Head
FLAIR MR image.
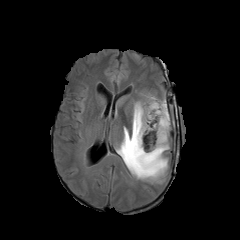
T1-weighted MR image.
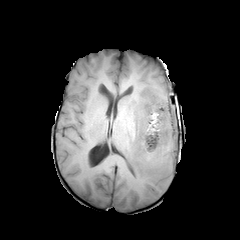
Post-contrast T1-weighted magnetic resonance.
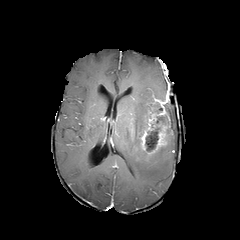
T2-weighted MR image.
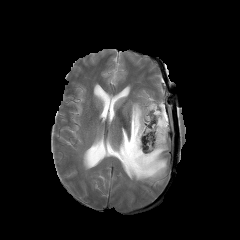
2 edema regions are bounded by left=110, top=72, right=118, bottom=79; left=114, top=91, right=173, bottom=185. 3 non-enhancing tumor core regions are located at left=130, top=128, right=137, bottom=137; left=142, top=113, right=163, bottom=149; left=122, top=138, right=135, bottom=155. 2 enhancing tumor regions are bounded by left=158, top=102, right=165, bottom=115; left=157, top=125, right=165, bottom=147.